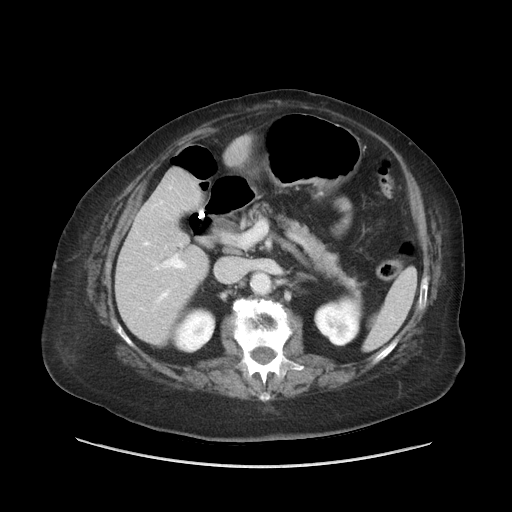 Computed tomography. 512x512. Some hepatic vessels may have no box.
{"hepatic_vessel": ["x1=168 y1=258 x2=183 y2=266"]}